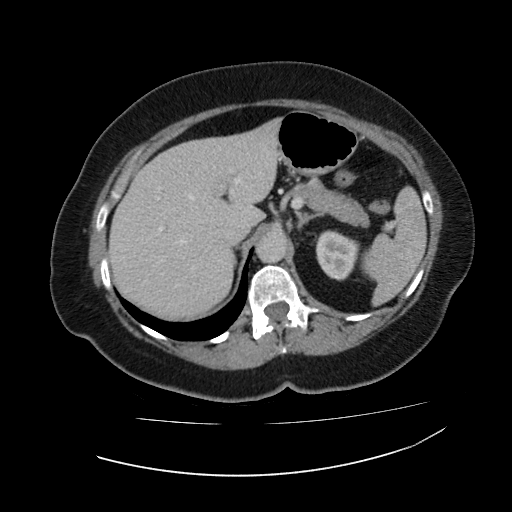
CT image

<segmentation>
  <liver>box(109, 120, 278, 317)</liver>
  <kidney>box(316, 231, 358, 279)</kidney>
</segmentation>